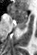
Medial temporal lobe | MR
Segmented structures:
* posterior hippocampus: [16,23,25,29]
* anterior hippocampus: [8,7,28,22]